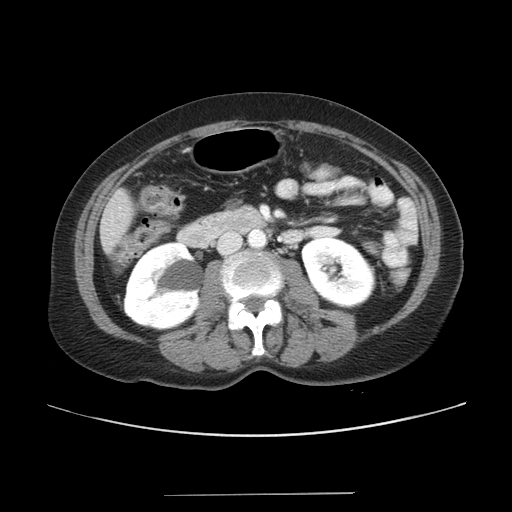
CT image

The colon tumor is at box=[128, 221, 169, 250].